CT | Slice index 281 | Field of view 432x432 mm

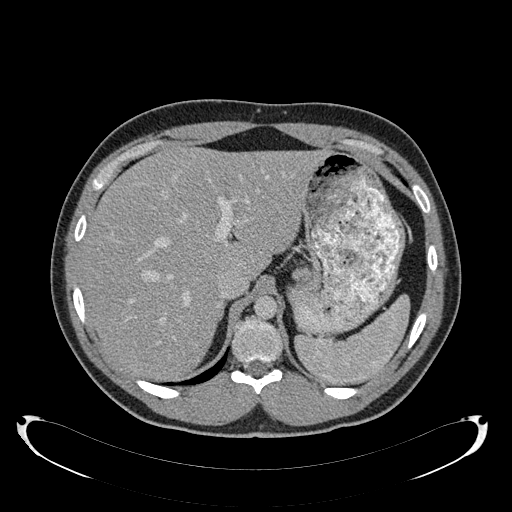
Liver: (x1=79, y1=145, x2=329, y2=378).